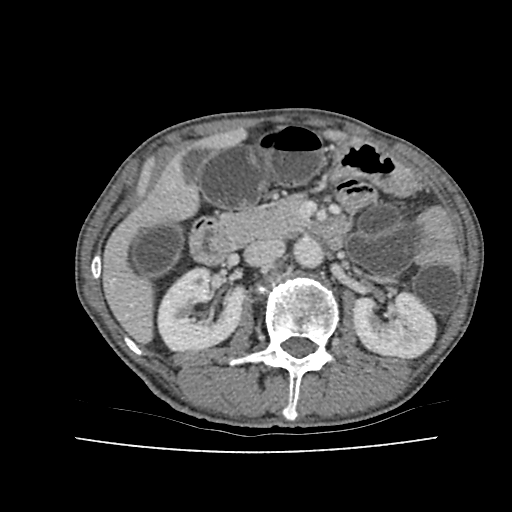
CT scan slice
Liver — (208,135,240,145), (103,164,192,338).
Kidney — (158,269,243,350), (354,293,434,357).